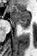
Medial temporal lobe. MR. Image size 37x56. posterior_hippocampus:
  - x1=20, y1=25, x2=29, y2=28
anterior_hippocampus:
  - x1=11, y1=6, x2=30, y2=24